Slice 104/841; CT image
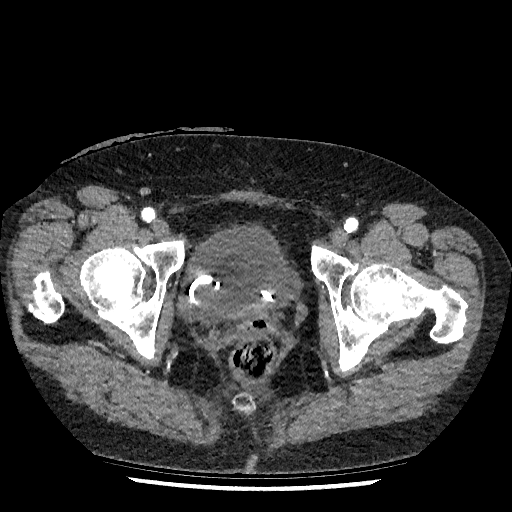

<segmentation>
  <urinary_bladder>x1=176, y1=223, x2=296, y2=327</urinary_bladder>
</segmentation>